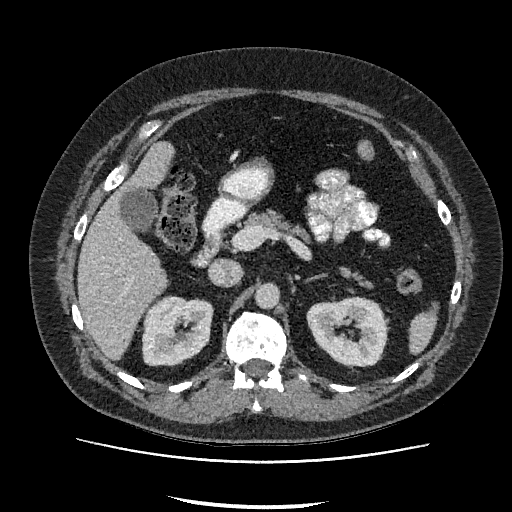

CT scan slice
Kidney: bounding box (x1=143, y1=297, x2=211, y2=364), (x1=308, y1=298, x2=385, y2=365).
Liver: bounding box (x1=78, y1=141, x2=172, y2=359).